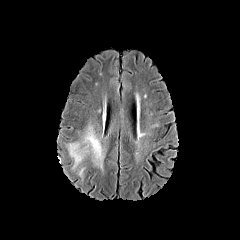
FLAIR MRI.
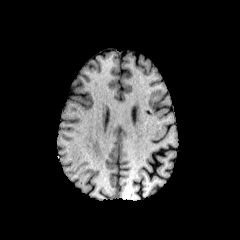
T1-weighted MRI of the same slice.
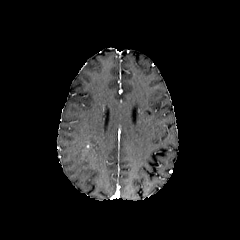
Post-contrast T1-weighted magnetic resonance.
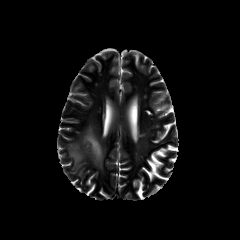
T2-weighted MRI.
Brain
Annotated regions:
- edema: (left=67, top=126, right=103, bottom=178)